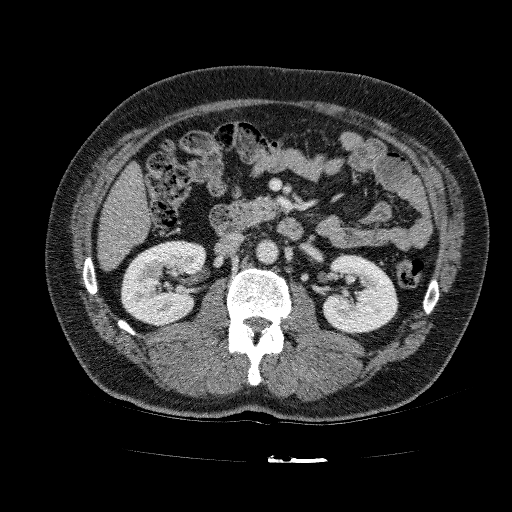 CT slice. 512x512 px. Abdomen. Segmented structures:
- liver: box=[98, 163, 150, 270]
- kidney: box=[122, 241, 204, 325]; box=[324, 256, 397, 332]